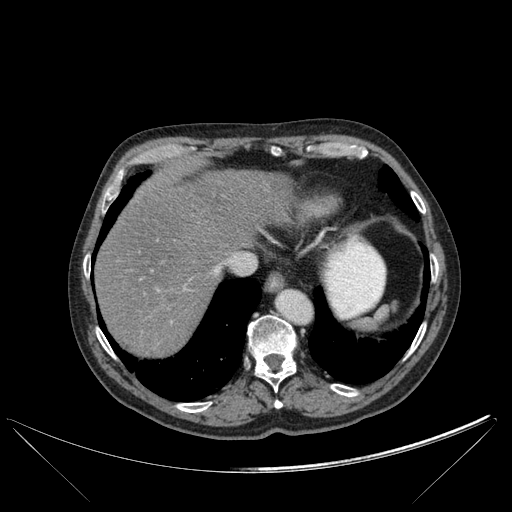 CT image
focal liver lesion: [163,293,176,301] | lung: [308,247,430,383], [98,278,260,400], [93,173,149,260], [378,165,418,220] | bone: [247,315,295,391], [105,188,114,199], [270,148,279,155], [83,259,90,276], [331,384,357,396], [177,402,210,412], [409,323,425,353], [411,192,425,213], [431,258,438,279], [96,328,114,357] | liver: [95,170,291,357]